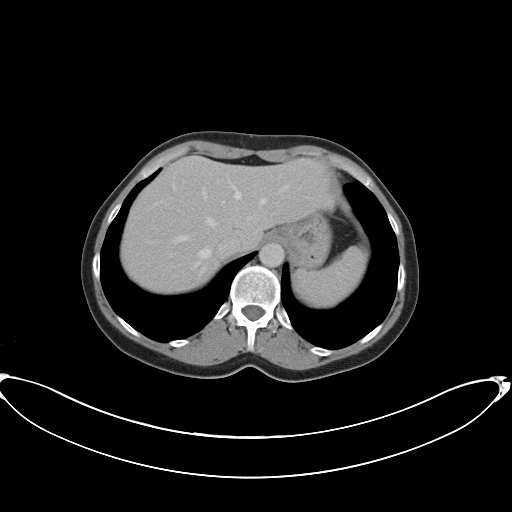
Computed tomography | Abdomen | Image size 512x512
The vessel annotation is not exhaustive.
7 hepatic vessel regions are located at [178, 237, 186, 240], [202, 189, 207, 198], [228, 180, 241, 200], [257, 197, 267, 208], [200, 250, 209, 256], [278, 184, 290, 194], [207, 218, 214, 225].